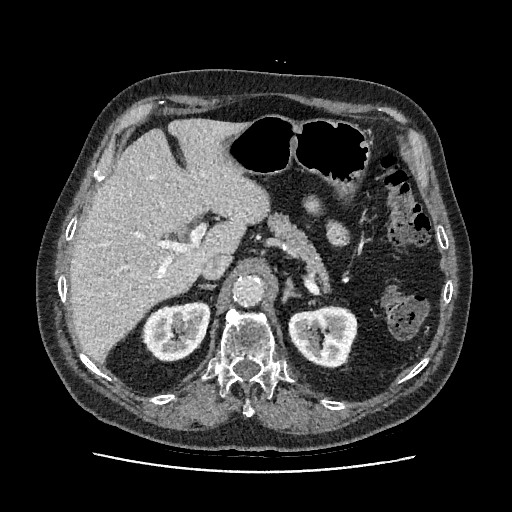 CT image. 512x512 px. Liver = [x1=70, y1=119, x2=268, y2=362].
Kidney = [x1=144, y1=303, x2=209, y2=360], [x1=289, y1=307, x2=356, y2=366].